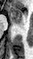
MRI | Medial temporal lobe

<segmentation>
  <anterior_hippocampus>9,6,22,23</anterior_hippocampus>
</segmentation>